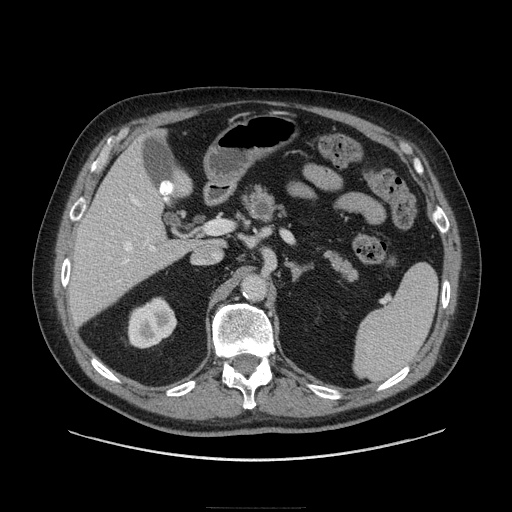
CT

Pancreas: bounding box <bbox>242, 185, 282, 222</bbox>, <bbox>319, 247, 358, 283</bbox>.
Pancreatic tumor: bounding box <bbox>254, 203, 269, 217</bbox>.